Computed tomography
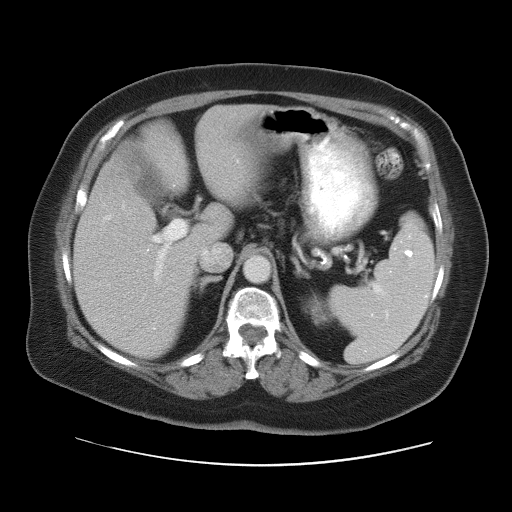

Spleen: bounding box 330,213,435,363.